Image width 240 mm | Head
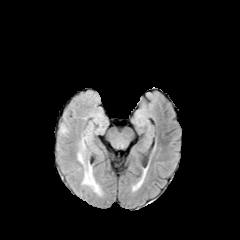
FLAIR MRI.
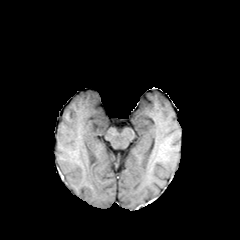
Same slice, T1-weighted MR.
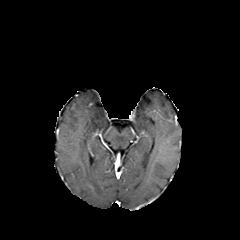
Post-contrast T1-weighted magnetic resonance.
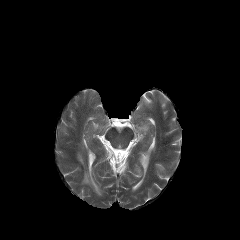
Same slice, T2-weighted magnetic resonance.
edema:
  - [x1=83, y1=161, x2=100, y2=194]